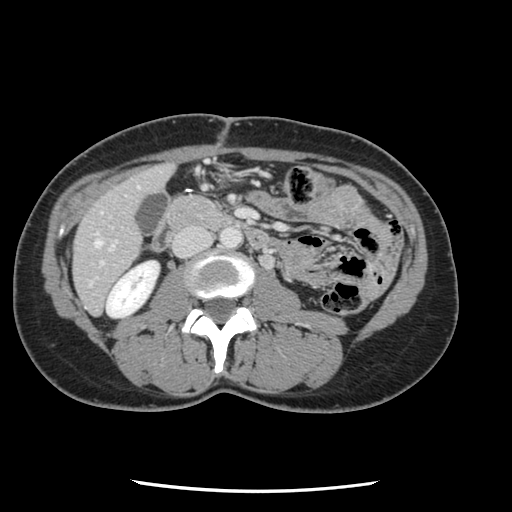 Image size 512x512 | Abdomen | CT image
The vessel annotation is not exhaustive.
Hepatic vessel at rect(108, 245, 113, 250); rect(100, 261, 102, 264); rect(95, 239, 100, 246).